Abdomen | Field of view 437 mm wide, 4.00 mm slice spacing | Computed tomography | Slice index 34 | 512x512 px
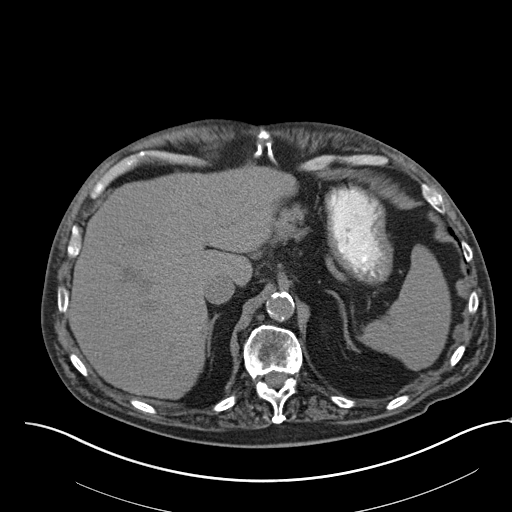
spleen:
  - {"x1": 362, "y1": 248, "x2": 449, "y2": 368}